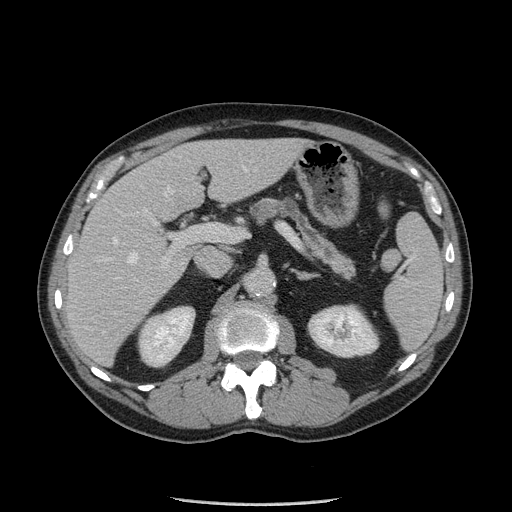
CT image
pancreas:
  - bbox(249, 196, 357, 278)
pancreatic_tumor:
  - bbox(283, 197, 296, 214)